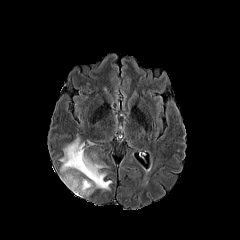
FLAIR MR image.
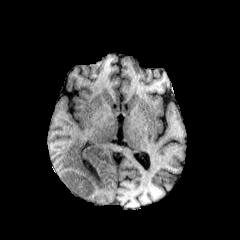
T1-weighted MR image.
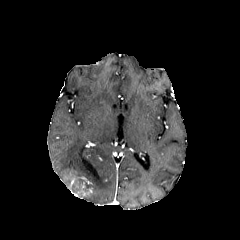
Post-contrast T1-weighted MR image of the same slice.
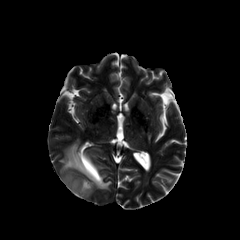
T2-weighted MR image.
Head.
3 edema regions are located at (x1=72, y1=179, x2=80, y2=192), (x1=63, y1=175, x2=74, y2=185), (x1=59, y1=138, x2=111, y2=190). The enhancing tumor is bounded by (x1=78, y1=181, x2=92, y2=196).